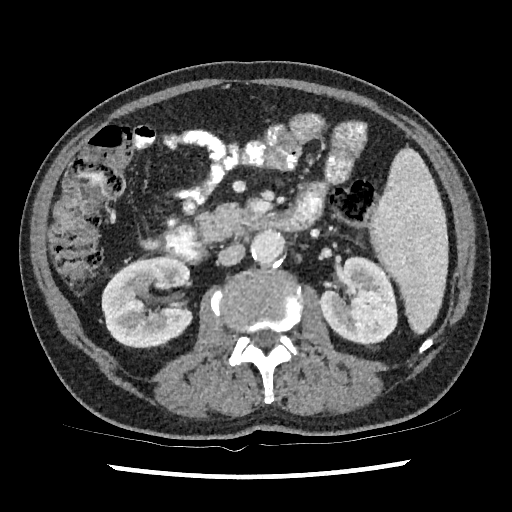

Image size 512x512. CT scan slice.
2 kidney regions are bounded by {"x1": 102, "y1": 256, "x2": 191, "y2": 347}, {"x1": 318, "y1": 257, "x2": 396, "y2": 343}.